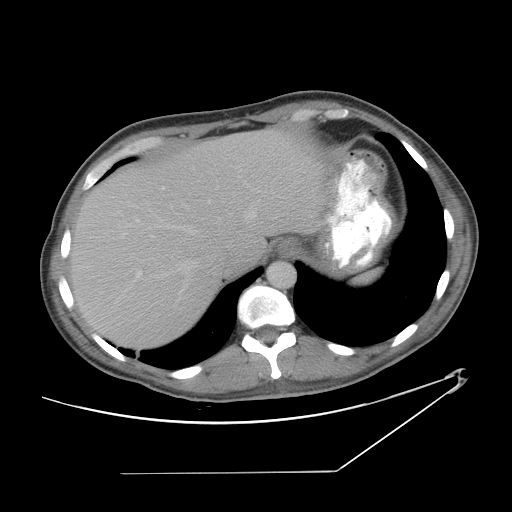

CT; Liver

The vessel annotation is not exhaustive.
hepatic_vessel:
  - <bbox>135, 278, 137, 281</bbox>
  - <bbox>137, 220, 139, 221</bbox>
  - <bbox>180, 262, 192, 272</bbox>
  - <bbox>115, 287, 130, 302</bbox>
  - <bbox>247, 205, 255, 222</bbox>
  - <bbox>162, 187, 164, 189</bbox>
  - <bbox>146, 214, 197, 233</bbox>
  - <bbox>137, 272, 141, 276</bbox>
  - <bbox>150, 235, 153, 236</bbox>
  - <bbox>123, 233, 125, 237</bbox>
  - <bbox>179, 285, 185, 295</bbox>
  - <bbox>238, 174, 240, 177</bbox>